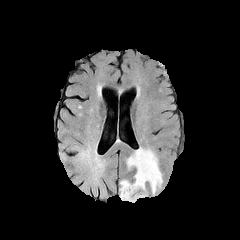
FLAIR MR image.
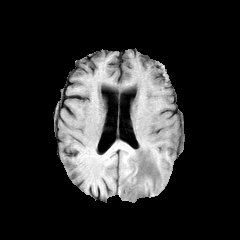
T1-weighted MR image of the same slice.
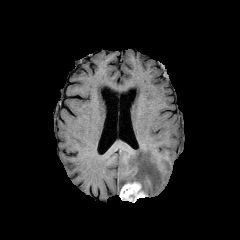
Post-contrast T1-weighted magnetic resonance of the same slice.
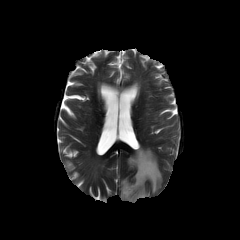
Same slice, T2-weighted MRI.
Head
Edema: bounding box (left=127, top=147, right=162, bottom=194).
Enhancing tumor: bounding box (left=120, top=181, right=147, bottom=202).